Brain.
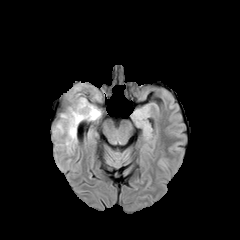
FLAIR MR.
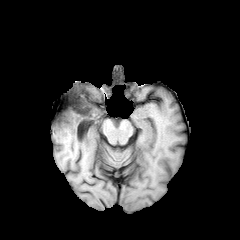
T1-weighted MRI.
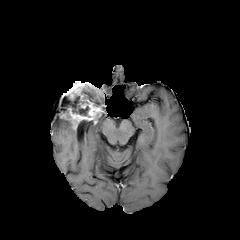
Post-contrast T1-weighted magnetic resonance of the same slice.
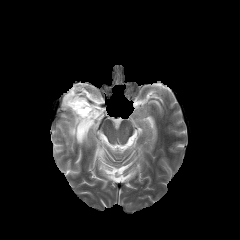
T2-weighted MR of the same slice.
3 non-enhancing tumor core regions appear at box=[64, 95, 88, 117]; box=[77, 120, 94, 124]; box=[82, 86, 102, 106]. The enhancing tumor is bounded by box=[65, 83, 101, 129]. The edema lies within box=[55, 118, 85, 149].